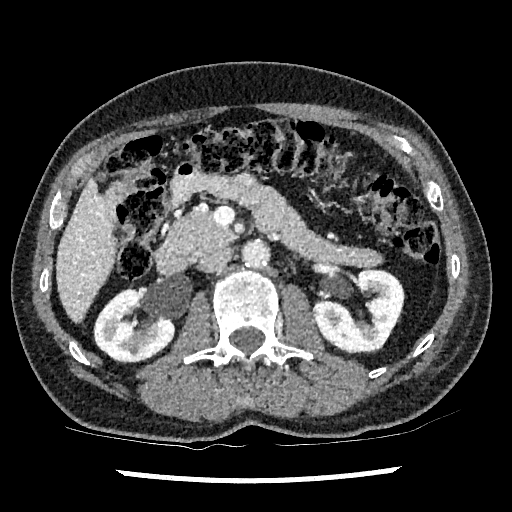

CT image, Liver
liver: 57:175:116:320 | kidney: 315:271:403:350, 95:290:173:360